Slice 107/771, Pelvis, CT scan slice
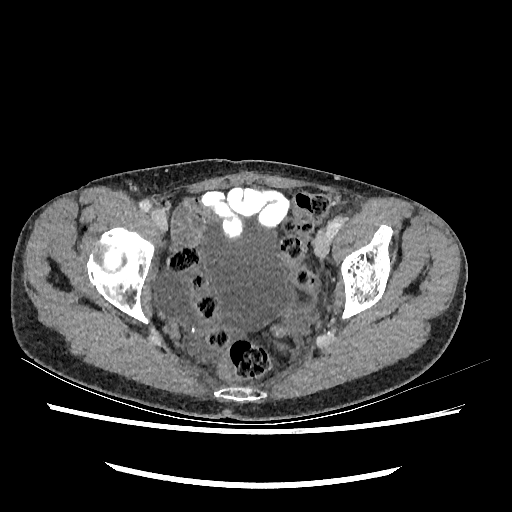 urinary bladder: <bbox>157, 218, 311, 340</bbox>